CT slice; Image size 512x512
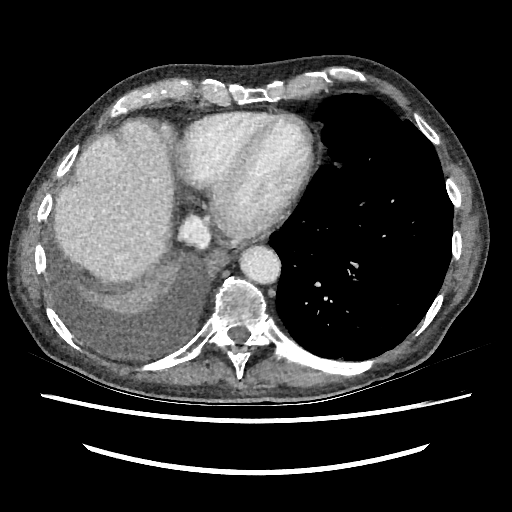
Liver — {"x1": 55, "y1": 120, "x2": 174, "y2": 281}.